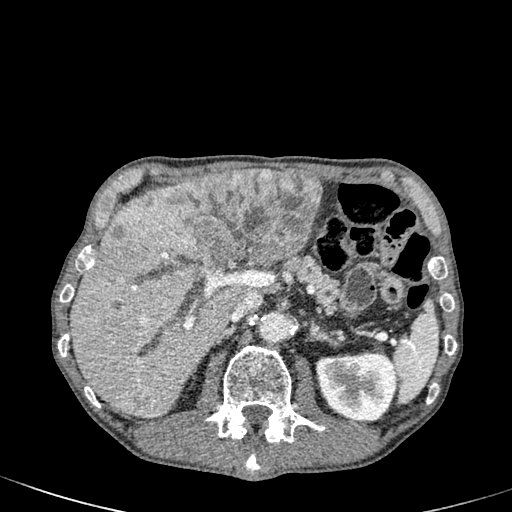
512x512, CT slice
3 focal liver lesion regions are located at region(133, 394, 147, 408); region(111, 226, 124, 238); region(166, 169, 321, 270). The liver is located at region(70, 183, 248, 416). The kidney lies within region(315, 354, 399, 420).